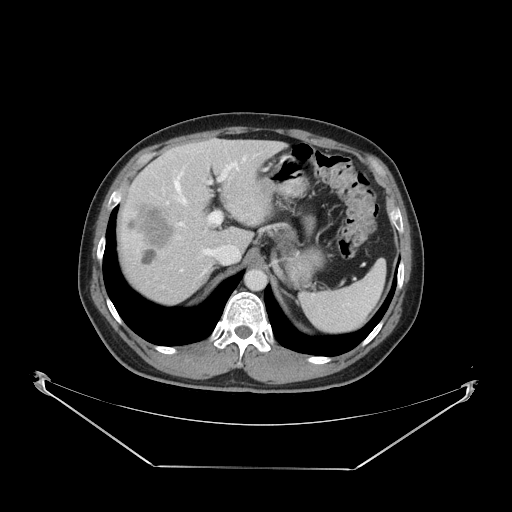
CT image; Abdomen

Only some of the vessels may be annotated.
Hepatic vessel at rect(202, 250, 210, 254); rect(179, 223, 181, 224); rect(221, 162, 237, 179); rect(181, 196, 185, 202); rect(174, 179, 180, 193).
Liver tumor at rect(135, 203, 174, 249).